FLAIR MR.
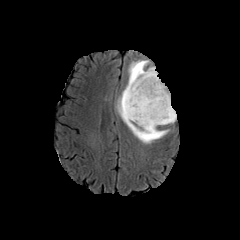
T1-weighted MR.
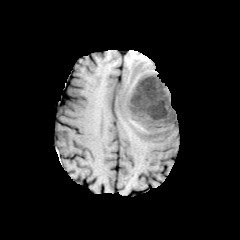
Post-contrast T1-weighted MRI.
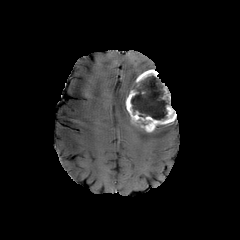
T2-weighted MRI.
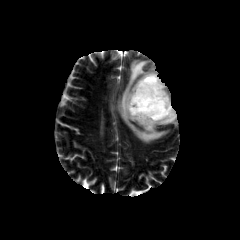
Image size 240x240.
edema:
  - box(114, 59, 176, 144)
enhancing_tumor:
  - box(126, 69, 175, 131)
non-enhancing_tumor_core:
  - box(131, 75, 165, 119)